FLAIR MR image.
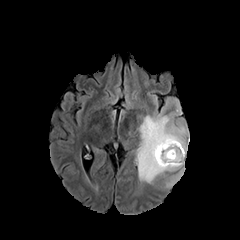
T1-weighted MR.
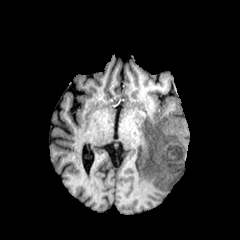
Post-contrast T1-weighted magnetic resonance.
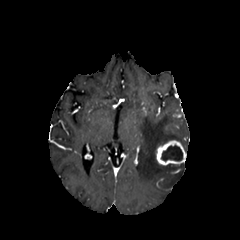
T2-weighted MR image.
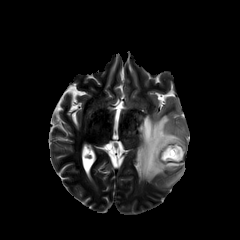
The enhancing tumor appears at bbox=[156, 140, 186, 165]. 2 edema regions are bounded by bbox=[137, 115, 189, 182]; bbox=[166, 168, 185, 186]. The non-enhancing tumor core is at bbox=[161, 145, 183, 161].